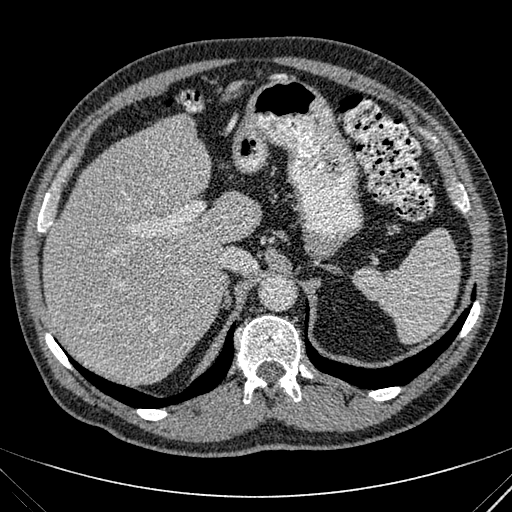 Liver, CT image

Liver — 45, 116, 259, 382.